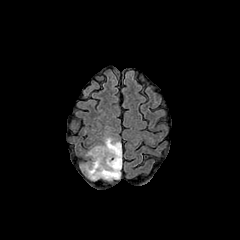
FLAIR MR image.
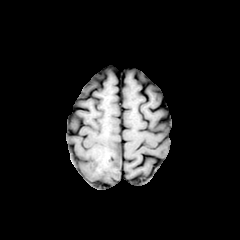
T1-weighted MR image.
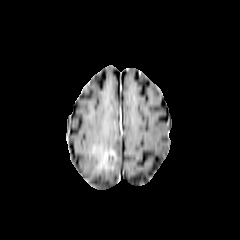
Post-contrast T1-weighted MR of the same slice.
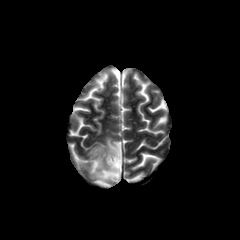
T2-weighted MR image.
Head
Non-enhancing tumor core at bbox=[93, 145, 119, 175].
Edema at bbox=[82, 134, 121, 181].